Image size 240x240
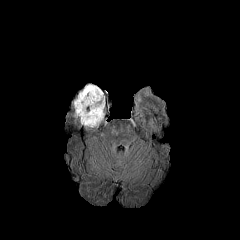
FLAIR MR.
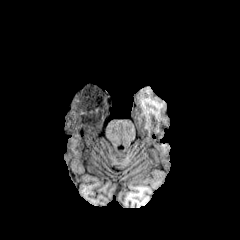
Same slice, T1-weighted magnetic resonance.
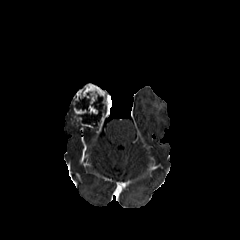
Post-contrast T1-weighted MR image of the same slice.
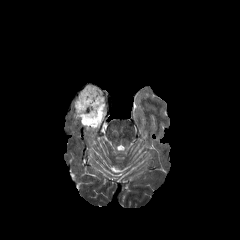
T2-weighted magnetic resonance of the same slice.
The non-enhancing tumor core lies within 67, 91, 107, 128. 2 enhancing tumor regions are bounded by 75, 83, 111, 133; 88, 105, 98, 114.